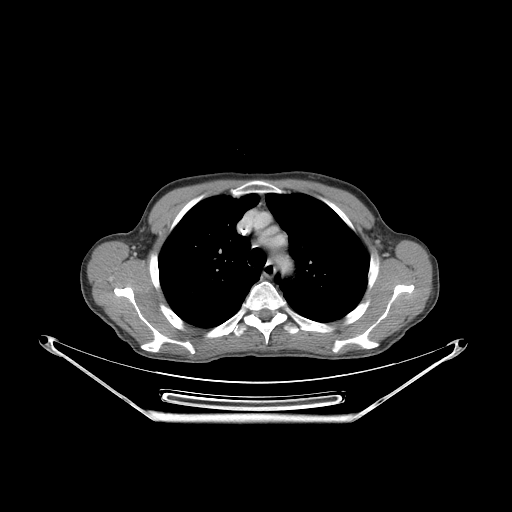
Chest; CT; 512x512
2 lung regions are located at l=265, t=193, r=369, b=321; l=158, t=193, r=260, b=327. 12 bone regions appear at l=114, t=287, r=194, b=353; l=287, t=308, r=331, b=332; l=339, t=302, r=368, b=326; l=173, t=200, r=193, b=225; l=234, t=186, r=243, b=194; l=285, t=327, r=298, b=332; l=161, t=305, r=182, b=328; l=150, t=255, r=158, b=287; l=254, t=181, r=262, b=192; l=207, t=308, r=244, b=337; l=243, t=282, r=286, b=342; l=334, t=285, r=413, b=351.